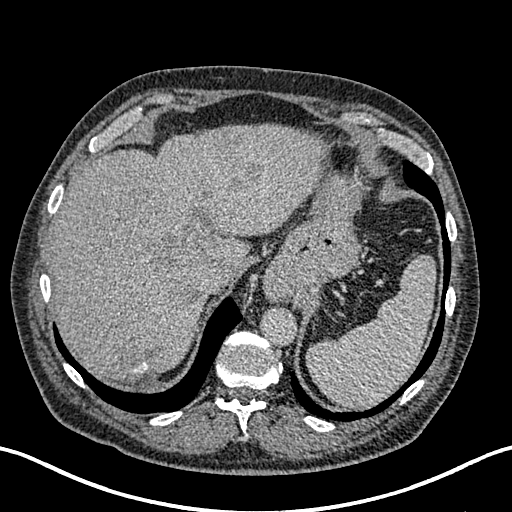
CT scan slice. Image size 512x512. Abdomen. Liver: (48,125,321,381).
Liver lesion: (235,162,260,187), (145,227,213,282), (165,279,202,305), (187,204,214,230), (116,345,161,376).